CT scan slice. Abdomen. Image width 353 mm.

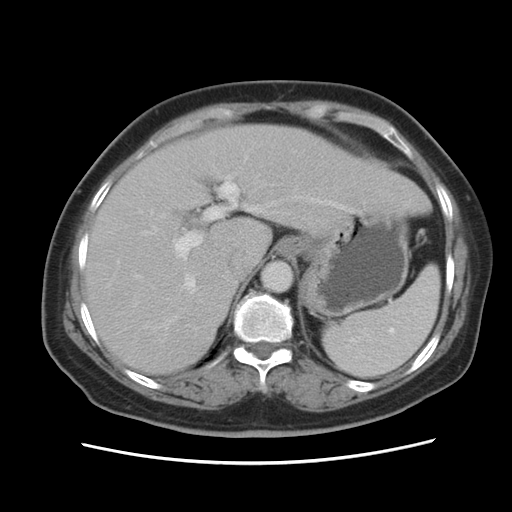

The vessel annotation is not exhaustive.
Segmented structures:
* hepatic vessel: 203 175 238 220, 182 275 196 292, 118 261 119 263, 137 275 141 278, 310 198 353 212, 143 226 157 234, 247 205 262 212, 167 319 175 328, 173 232 202 258